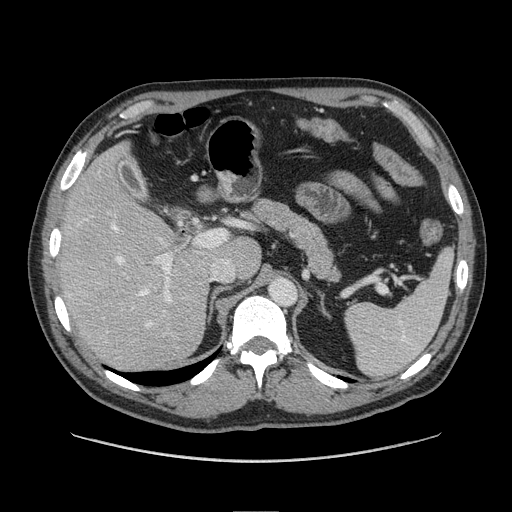 Computed tomography; Abdomen

The pancreas is bounded by box=[245, 196, 345, 285].